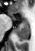

MR. 35x51.
Posterior hippocampus: [15, 21, 29, 41].
Anterior hippocampus: [12, 17, 15, 19], [23, 20, 27, 20].